512x512 | Lung | Slice 346 of 493 | CT
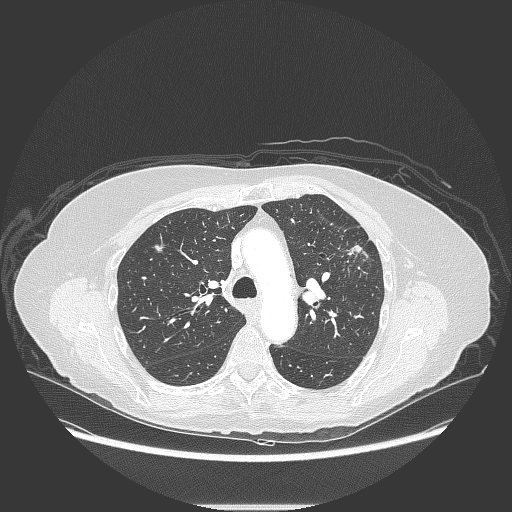 The lung tumor is bounded by 350, 245, 362, 252.